Slice 121 of 155. Brain. Field of view 240x240 mm. 240x240 px.
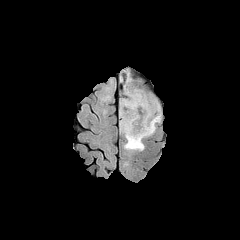
FLAIR MRI.
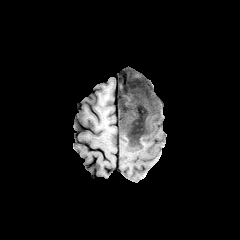
T1-weighted magnetic resonance.
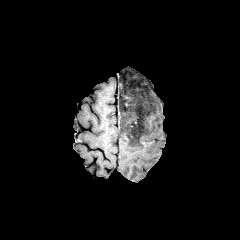
Post-contrast T1-weighted MR.
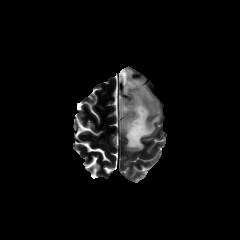
T2-weighted magnetic resonance of the same slice.
Edema: rect(124, 70, 161, 152); rect(119, 98, 124, 118).
Non-enhancing tumor core: rect(127, 81, 140, 98); rect(120, 97, 156, 149).